FLAIR MRI.
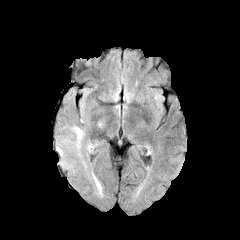
T1-weighted magnetic resonance.
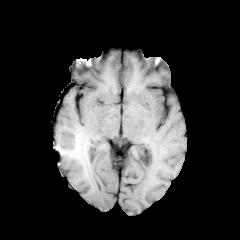
Post-contrast T1-weighted MR.
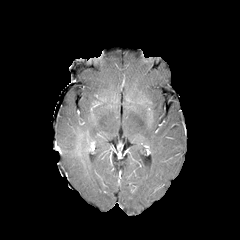
T2-weighted MR.
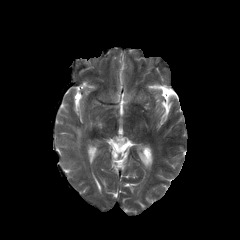
Brain
Findings:
* edema: <box>56,126,84,153</box>